Brain; Image size 240x240
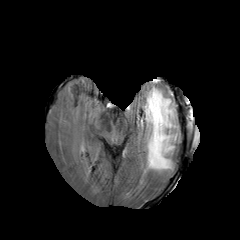
FLAIR magnetic resonance.
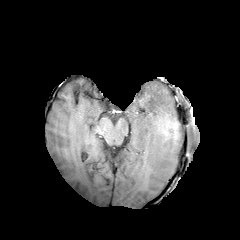
T1-weighted MR.
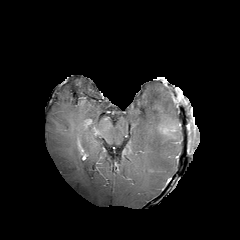
Same slice, post-contrast T1-weighted MRI.
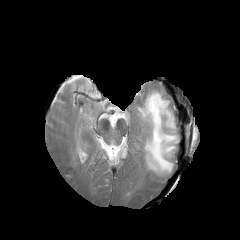
T2-weighted MR of the same slice.
The edema lies within l=136, t=85, r=179, b=174.